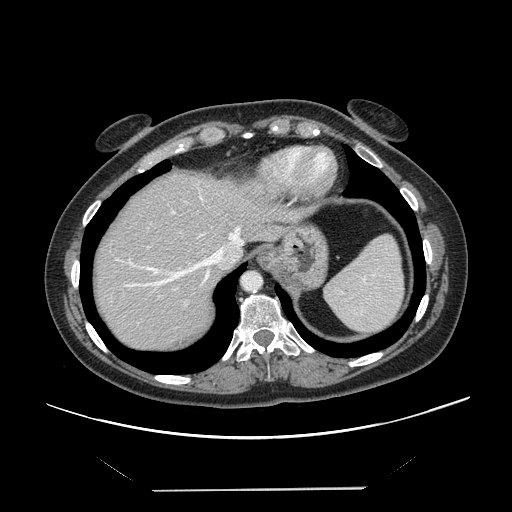 512x512 | CT scan slice
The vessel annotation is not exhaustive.
hepatic_vessel:
  - 115, 259, 120, 260
  - 174, 288, 176, 289
  - 197, 184, 202, 200
  - 124, 226, 242, 288
  - 209, 225, 213, 228
  - 171, 211, 174, 213
  - 198, 232, 206, 236